CT image. Image width 404 mm. 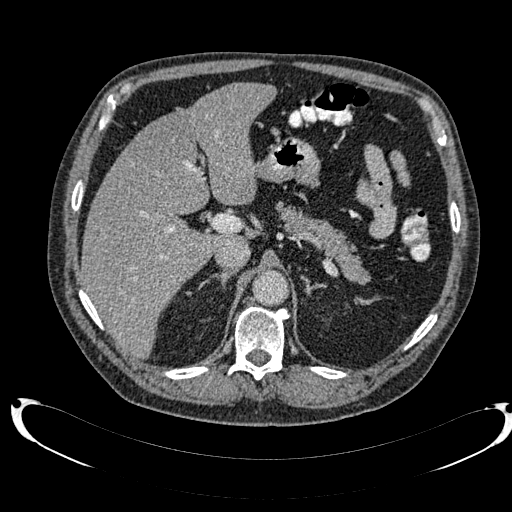
Liver lesion at (x1=137, y1=115, x2=189, y2=172).
Liver at (x1=81, y1=83, x2=275, y2=357).